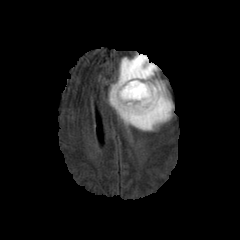
FLAIR MRI.
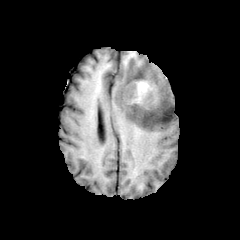
T1-weighted MR.
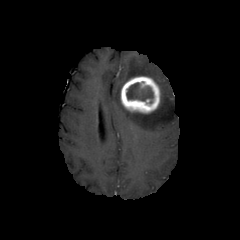
Same slice, post-contrast T1-weighted MR.
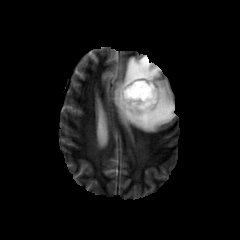
T2-weighted MR of the same slice.
240x240
2 non-enhancing tumor core regions appear at box(130, 107, 158, 115); box(127, 83, 153, 100). The enhancing tumor appears at box(120, 76, 160, 113). The edema is located at box(110, 54, 173, 131).